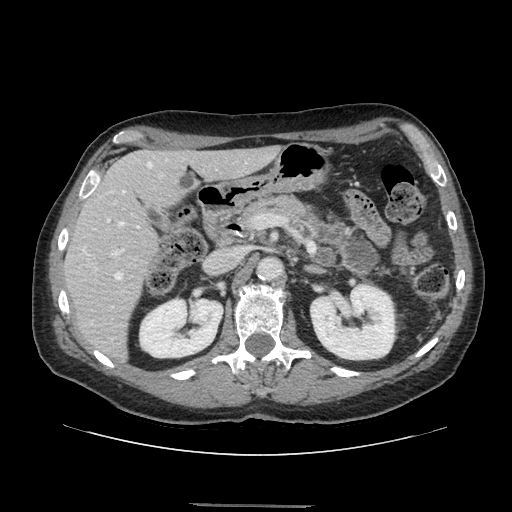

CT slice
The pancreas is at <box>244,195,307,224</box>.